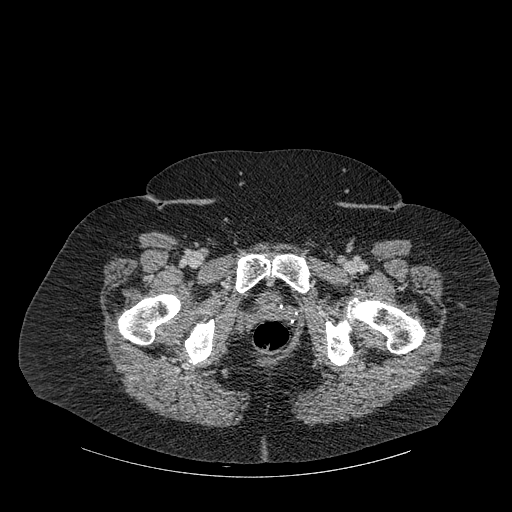 CT | Image size 512x512
<segmentation>
  <bone>[118, 294, 180, 344], [325, 320, 352, 365], [347, 298, 424, 353], [235, 254, 309, 292], [185, 319, 214, 364]</bone>
</segmentation>